Field of view 347x347 mm. Computed tomography. Slice index 10.
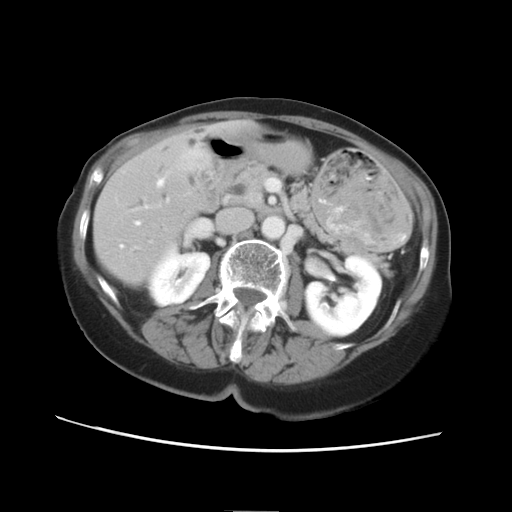
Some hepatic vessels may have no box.
liver tumor: {"x1": 175, "y1": 141, "x2": 209, "y2": 169}